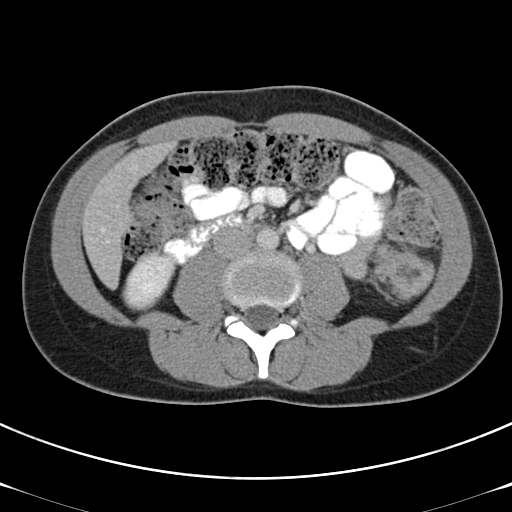
Image size 512x512 | CT image

{
  "colon_tumor": [
    "<bbox>383, 253, 435, 300</bbox>"
  ]
}